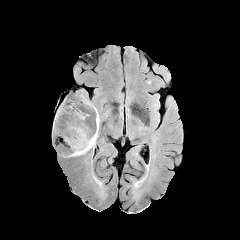
FLAIR magnetic resonance.
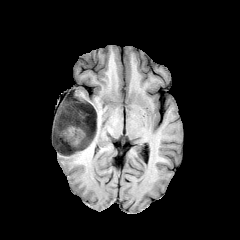
T1-weighted MRI of the same slice.
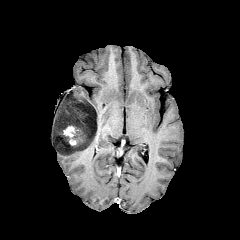
Same slice, post-contrast T1-weighted magnetic resonance.
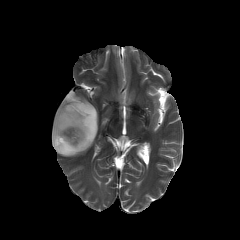
T2-weighted MR.
Brain.
non-enhancing_tumor_core:
  - (54, 98, 97, 154)
enhancing_tumor:
  - (63, 126, 77, 145)
edema:
  - (59, 149, 86, 156)